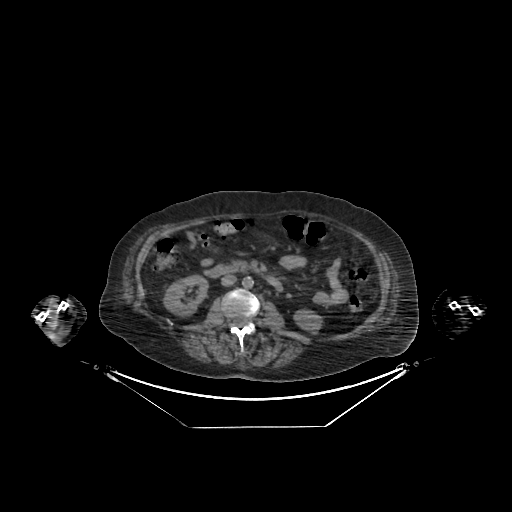
CT
Kidney at box=[163, 275, 208, 316]; box=[293, 309, 322, 334].